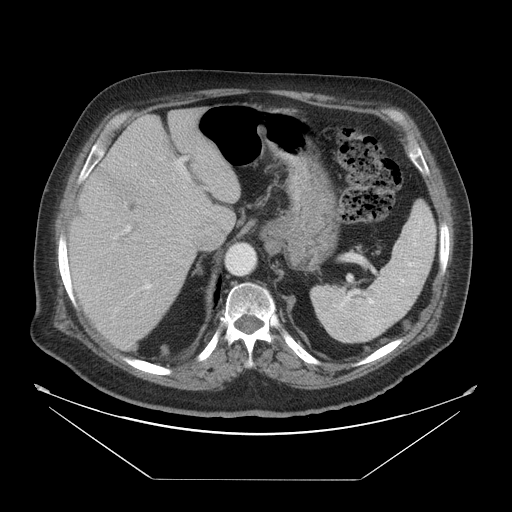
CT
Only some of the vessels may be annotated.
Liver tumor: 94:163:144:210, 126:219:144:240.
Hepatic vessel: 196:227:229:249, 176:157:185:174, 124:225:130:231, 142:283:151:288, 187:178:188:179.